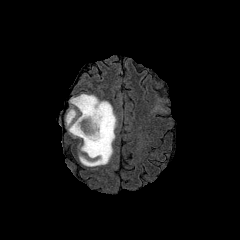
FLAIR MRI.
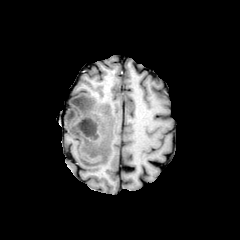
T1-weighted magnetic resonance.
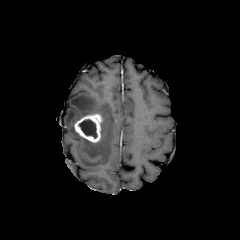
Post-contrast T1-weighted MR.
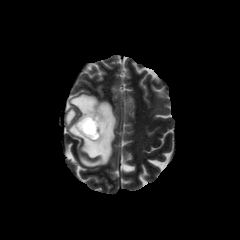
Same slice, T2-weighted MRI.
Head; 240x240 px
2 non-enhancing tumor core regions appear at region(98, 121, 104, 142); region(79, 120, 96, 137). The enhancing tumor lies within region(74, 113, 103, 143). The edema is at region(64, 94, 117, 167).